Field of view 240 mm wide, 1.00 mm slice spacing, Slice 59/155, Brain
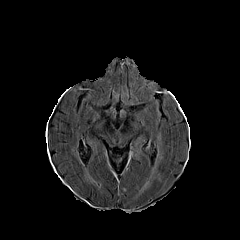
FLAIR MRI.
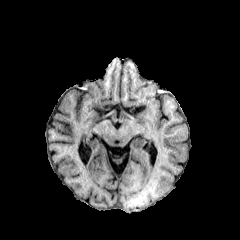
T1-weighted MR image.
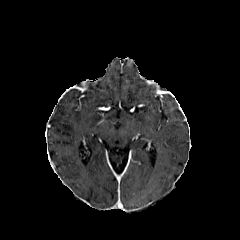
Post-contrast T1-weighted MR.
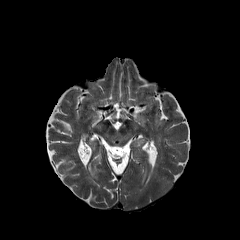
T2-weighted MRI.
The edema lies within left=139, top=145, right=161, bottom=193.